FLAIR MR.
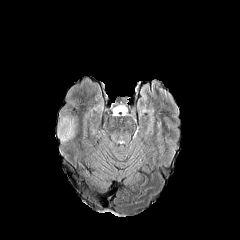
T1-weighted MR image.
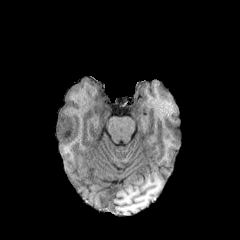
Post-contrast T1-weighted magnetic resonance.
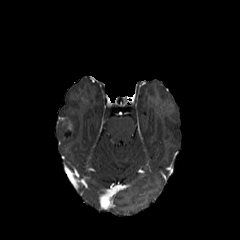
T2-weighted MR.
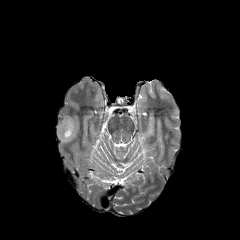
* enhancing tumor: rect(60, 117, 73, 130)
* non-enhancing tumor core: rect(57, 120, 72, 139)